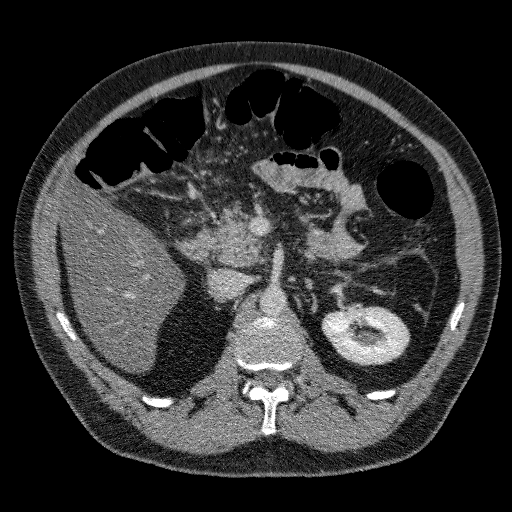

512x512, Abdomen, CT
liver: bbox(60, 182, 182, 370) | kidney: bbox(323, 309, 408, 363) | liver lesion: bbox(132, 232, 144, 242)